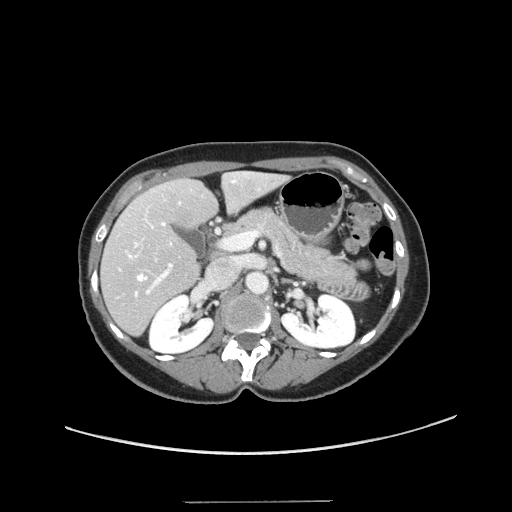
CT, 512x512 px, Liver

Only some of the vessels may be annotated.
8 hepatic vessel regions are bounded by box=[135, 291, 137, 294]; box=[129, 255, 136, 257]; box=[225, 232, 250, 247]; box=[151, 224, 153, 227]; box=[138, 274, 146, 279]; box=[162, 222, 165, 224]; box=[135, 242, 138, 245]; box=[147, 264, 172, 292].